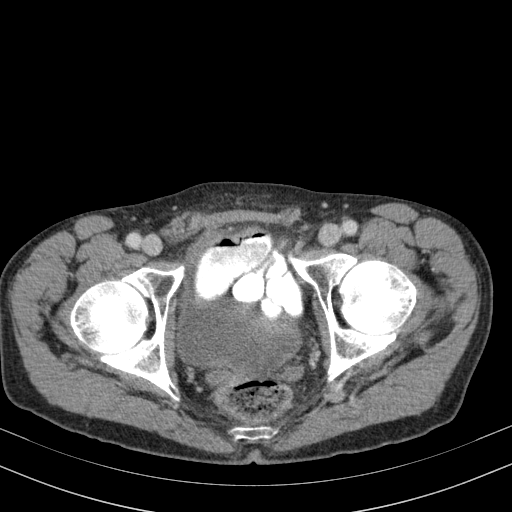
Lower abdomen. CT image.

<segmentation>
  <urinary_bladder><bbox>173, 294, 298, 376</bbox>, <bbox>188, 233, 220, 259</bbox></urinary_bladder>
</segmentation>